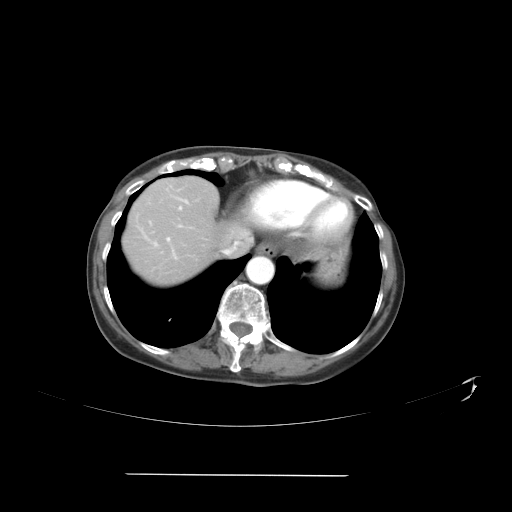

512x512 px | CT slice
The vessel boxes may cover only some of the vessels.
* hepatic vessel: (153,242,157,246), (172,251,175,257), (149,222,151,223), (179,207,181,209), (166,237,169,240), (178,225,180,227)